FLAIR MR image.
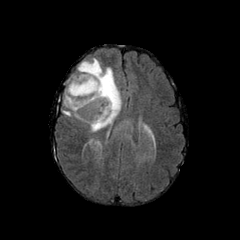
T1-weighted magnetic resonance.
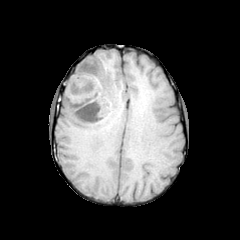
Post-contrast T1-weighted MR.
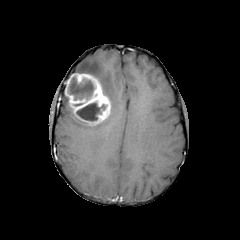
T2-weighted MR image.
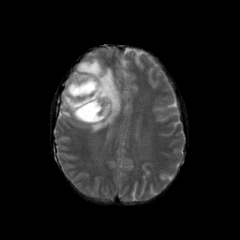
enhancing tumor: x1=65 y1=73 x2=110 y2=124 | non-enhancing tumor core: x1=76 y1=102 x2=106 y2=121, x1=69 y1=77 x2=94 y2=100 | edema: x1=77 y1=58 x2=121 y2=132, x1=62 y1=96 x2=72 y2=117